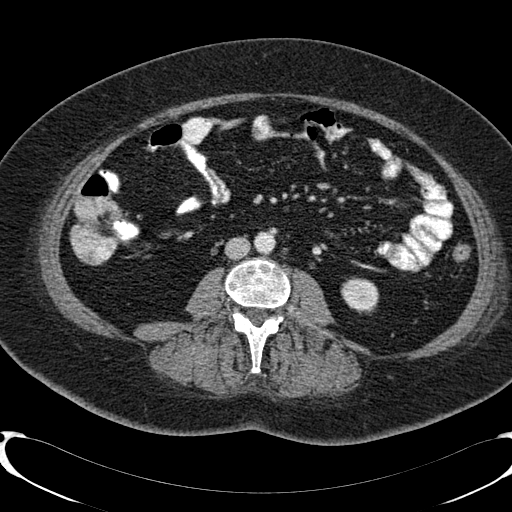
Abdomen | 512x512 | CT

kidney: 343 280 377 310